FLAIR MR.
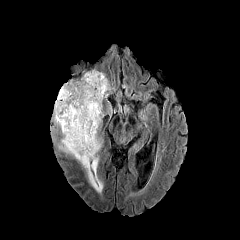
T1-weighted magnetic resonance.
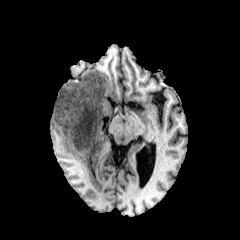
Post-contrast T1-weighted MRI.
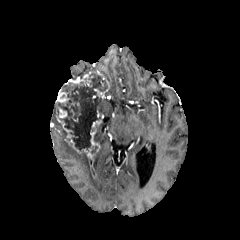
T2-weighted MR image.
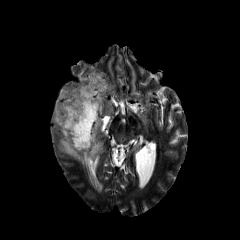
Image size 240x240
- non-enhancing tumor core: <box>93,116,104,142</box>, <box>52,72,108,154</box>
- enhancing tumor: <box>56,91,69,105</box>, <box>87,120,101,157</box>, <box>56,107,75,149</box>, <box>94,80,109,99</box>
- edema: <box>102,102,112,115</box>, <box>59,139,103,193</box>